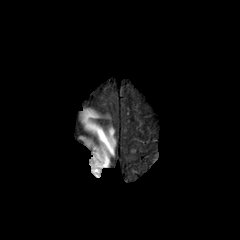
FLAIR MR.
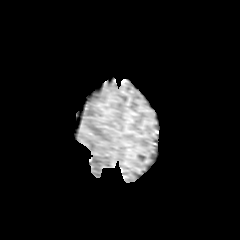
T1-weighted magnetic resonance.
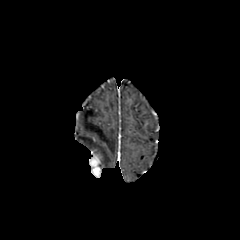
Post-contrast T1-weighted magnetic resonance.
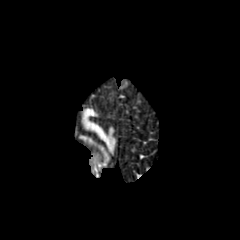
Same slice, T2-weighted magnetic resonance.
Brain
Edema at (x1=80, y1=109, x2=115, y2=167).
Enhancing tumor at (x1=89, y1=149, x2=103, y2=177).